FLAIR MR.
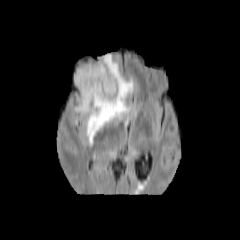
T1-weighted magnetic resonance.
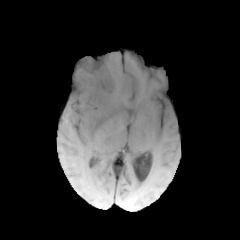
Post-contrast T1-weighted MR.
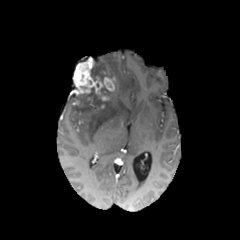
T2-weighted magnetic resonance.
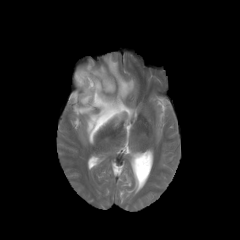
<segmentation>
  <enhancing_tumor>bbox=[73, 57, 115, 101]</enhancing_tumor>
  <non-enhancing_tumor_core>bbox=[70, 88, 107, 112]; bbox=[91, 58, 114, 81]; bbox=[101, 80, 117, 97]</non-enhancing_tumor_core>
  <edema>bbox=[73, 54, 133, 143]</edema>
</segmentation>